Slice 53 of 113. CT image.

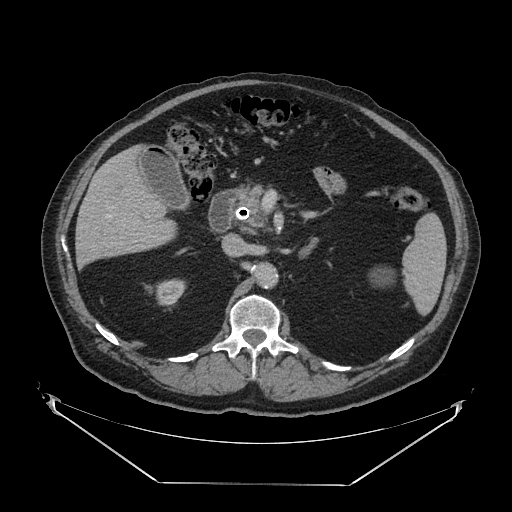

Pancreas: (242, 186, 263, 224).